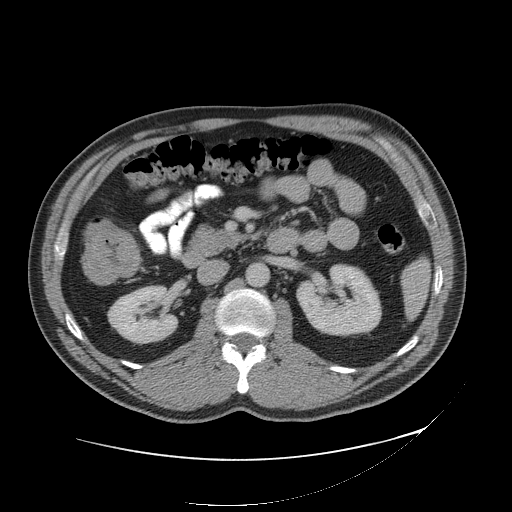 CT image. 512x512.
Colon tumor: bounding box x1=82 y1=220 x2=138 y2=283.